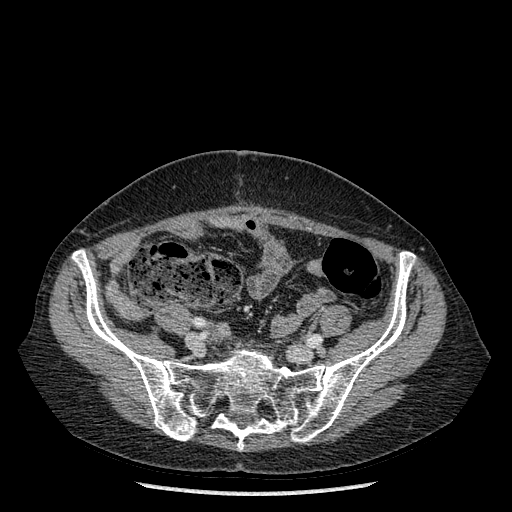 512x512 px, CT slice

Bone at 71, 249, 416, 450.